Image size 33x53 | MRI | Image width 33 mm 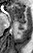
anterior_hippocampus:
  - l=11, t=4, r=25, b=22
posterior_hippocampus:
  - l=18, t=23, r=24, b=29